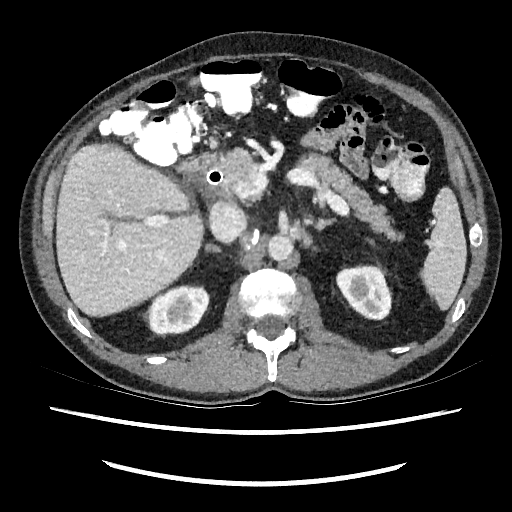

CT image

kidney:
  - left=150, top=287, right=208, bottom=333
  - left=337, top=267, right=390, bottom=318
liver:
  - left=56, top=145, right=203, bottom=315